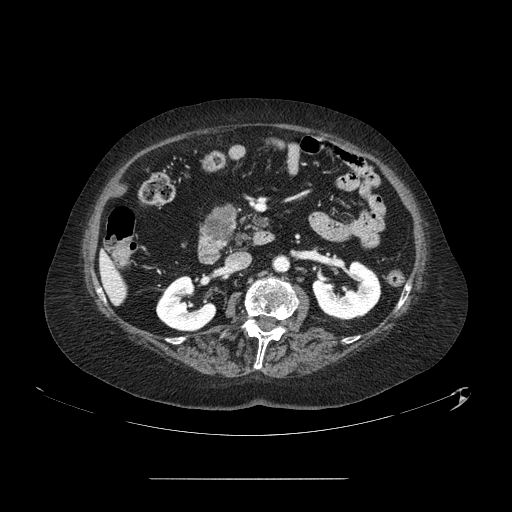

CT slice

pancreatic tumor: 204, 207, 234, 241 | pancreas: 204, 232, 228, 243; 209, 206, 226, 218